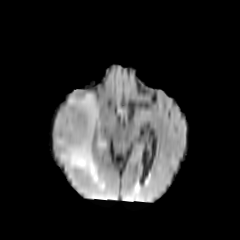
FLAIR magnetic resonance.
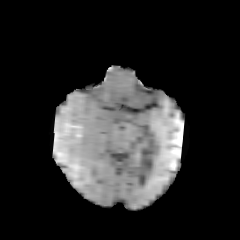
Same slice, T1-weighted magnetic resonance.
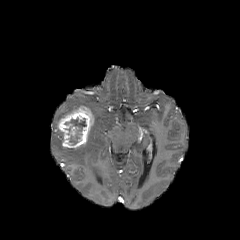
Post-contrast T1-weighted MR of the same slice.
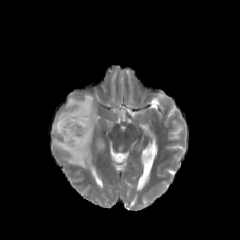
T2-weighted MRI.
Head
Non-enhancing tumor core: bounding box <bbox>64, 117, 86, 143</bbox>.
Enhancing tumor: bounding box <bbox>57, 105, 93, 148</bbox>.
Edema: bounding box <bbox>53, 93, 99, 181</bbox>.